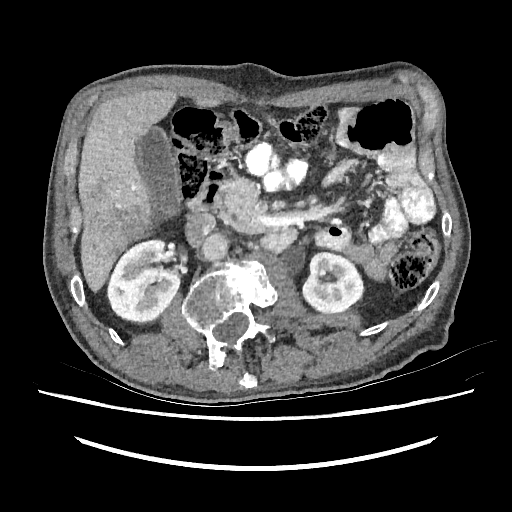
Abdomen | CT slice

2 liver regions appear at 78, 90, 176, 291; 197, 99, 217, 106. 3 liver lesion regions are bounded by 113, 244, 123, 254; 89, 206, 146, 242; 90, 182, 104, 199. 2 kidney regions are bounded by 108, 240, 179, 321; 303, 253, 362, 312.